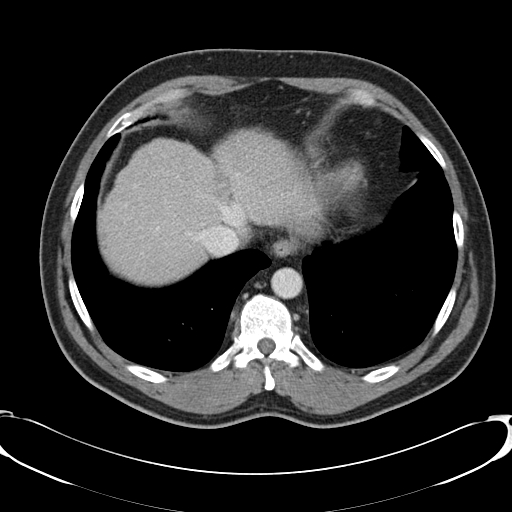

Image size 512x512, CT

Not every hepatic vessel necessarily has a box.
Annotated regions:
• hepatic vessel: 185:231:190:234, 236:191:242:194, 248:188:252:189, 164:200:165:202, 247:205:249:207, 156:227:158:230, 217:203:243:225, 238:182:241:185, 193:226:237:253